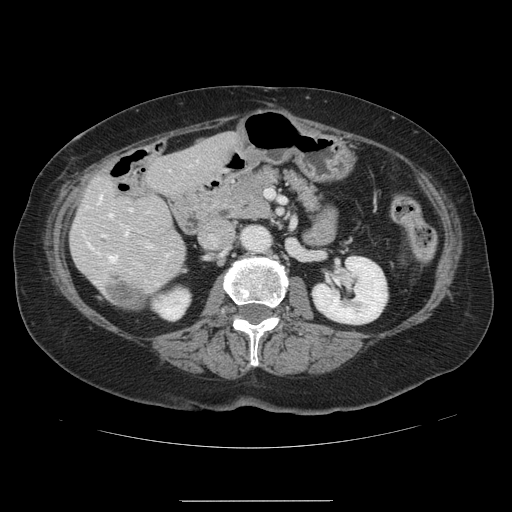
CT scan slice; Liver

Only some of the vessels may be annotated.
Liver tumor: bounding box box=[109, 283, 152, 306].
Hepatic vessel: bounding box box=[108, 255, 116, 261]; box=[109, 213, 111, 216]; box=[87, 242, 93, 249]; box=[124, 229, 127, 235]; box=[146, 244, 151, 246]; box=[97, 195, 101, 203]; box=[101, 234, 104, 235]; box=[129, 208, 131, 210].